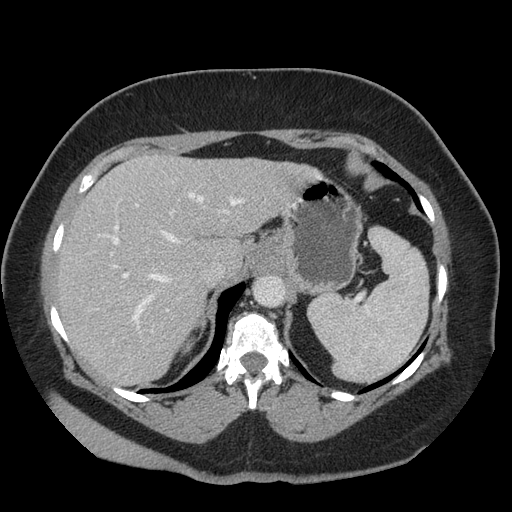 512x512; CT slice

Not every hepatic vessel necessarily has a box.
13 hepatic vessel regions are located at (left=163, top=232, right=178, bottom=242), (left=190, top=193, right=202, bottom=202), (left=170, top=212, right=173, bottom=215), (left=230, top=198, right=243, bottom=204), (left=221, top=211, right=228, bottom=213), (left=123, top=274, right=127, bottom=277), (left=166, top=309, right=168, bottom=311), (left=127, top=299, right=128, bottom=300), (left=113, top=266, right=118, bottom=267), (left=98, top=225, right=118, bottom=243), (left=132, top=294, right=154, bottom=326), (left=151, top=275, right=168, bottom=283), (left=151, top=330, right=152, bottom=332).